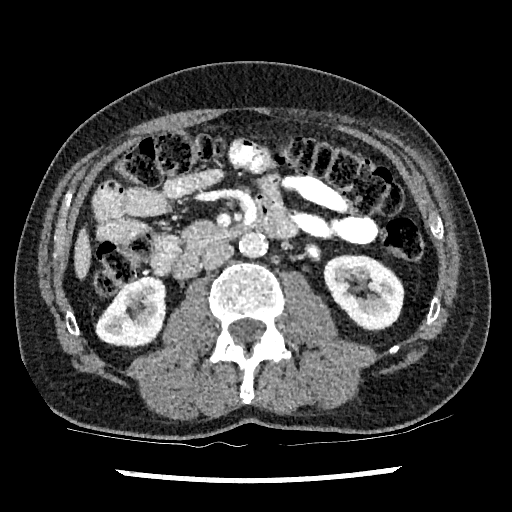

CT scan slice
Liver: (74,227,89,279).
Kidney: (97,277,164,345), (325,256,402,328).